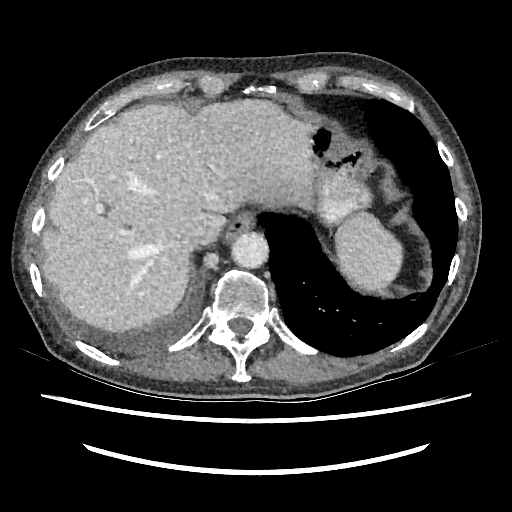
CT slice. Image size 512x512.
<segmentation>
  <liver>[x1=42, y1=98, x2=315, y2=331]</liver>
</segmentation>